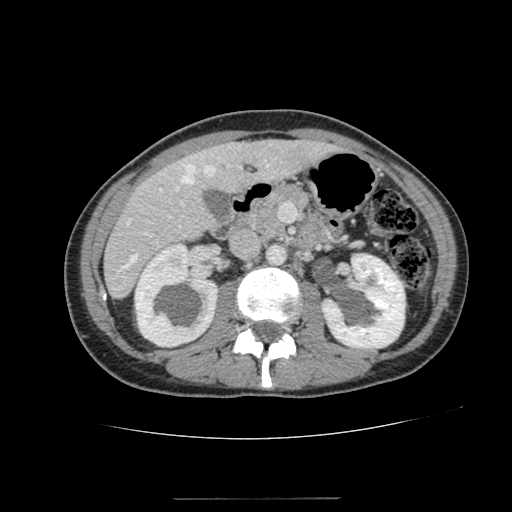

512x512; CT slice; Abdomen
The liver is located at [104,138,335,297]. 2 kidney regions are bounded by [135,244,216,346], [322,254,404,347].